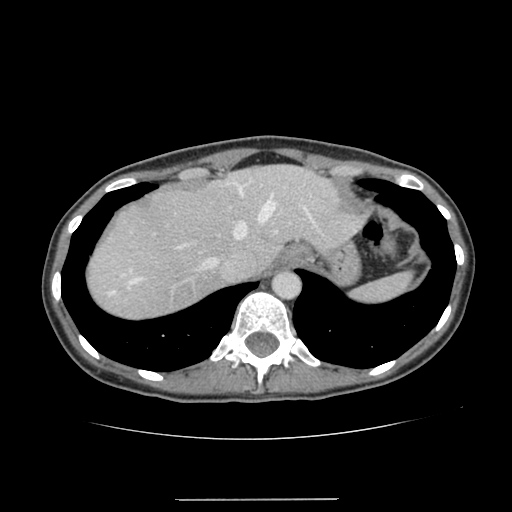
CT image
Liver = [87,164,364,320].